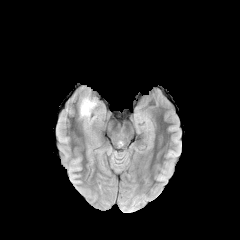
FLAIR MR image.
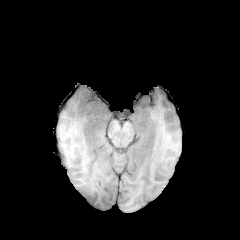
T1-weighted MR.
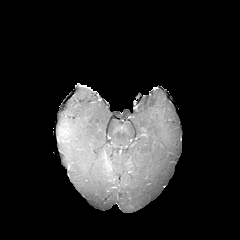
Same slice, post-contrast T1-weighted MR image.
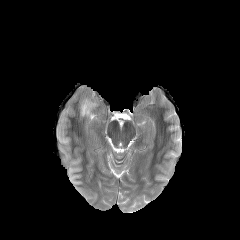
T2-weighted MRI of the same slice.
Annotated regions:
• edema: [79, 96, 97, 125]